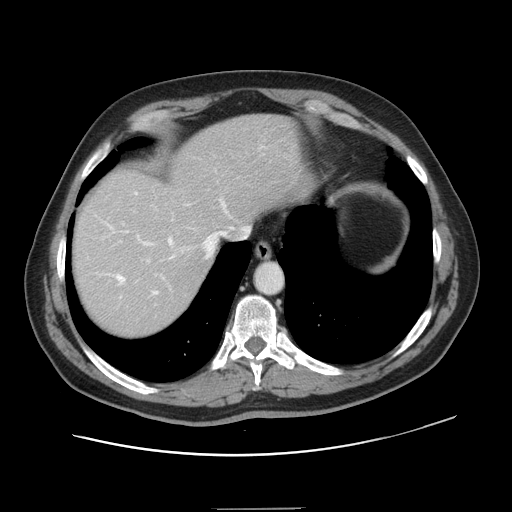

CT scan slice; Abdomen; Image size 512x512
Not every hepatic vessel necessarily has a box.
<segmentation>
  <hepatic_vessel>[138,237,149,244], [168,237,172,243], [109,225,114,231], [242,227,249,229], [230,227,232,228], [170,256,173,258], [117,275,124,284], [151,291,156,294], [147,259,149,261]</hepatic_vessel>
</segmentation>